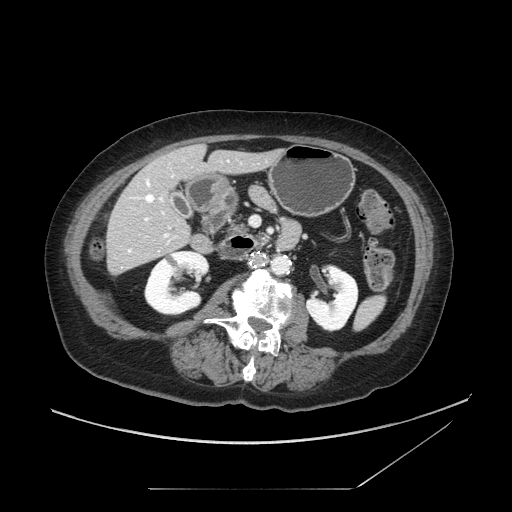

CT slice
Annotated regions:
* pancreas: bbox(233, 224, 247, 232)